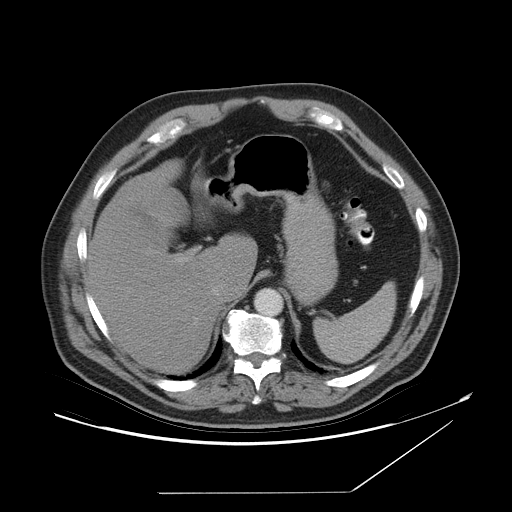
CT.

Annotated regions:
• spleen: {"x1": 315, "y1": 283, "x2": 395, "y2": 362}